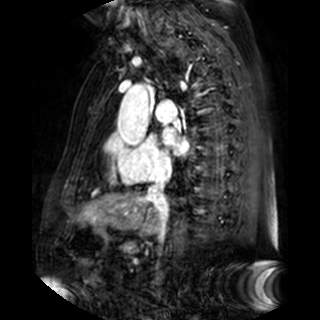

Magnetic resonance, Cardiac

The left atrium lies within rect(163, 128, 188, 153).